512x512 px; Abdomen; Slice 34 of 77; CT scan slice 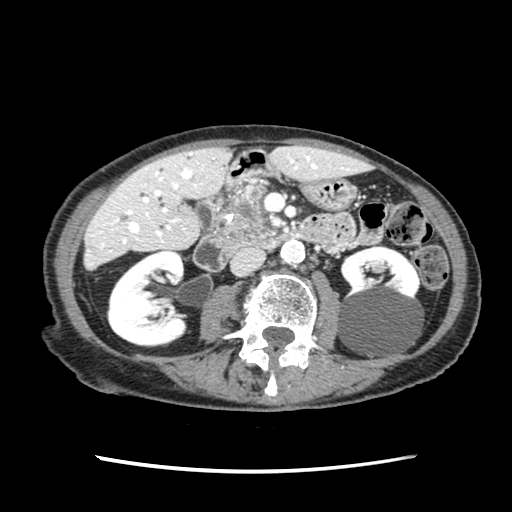

The pancreas lies within 219,185,268,241. The pancreatic tumor lies within 234,201,255,226.